Field of view 700 mm wide, 3.27 mm slice spacing, CT scan slice

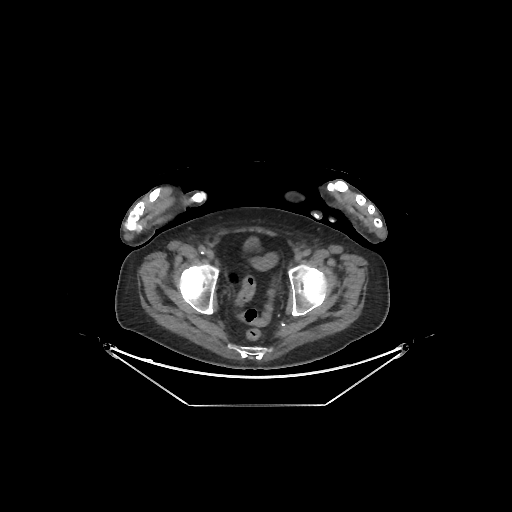

{
  "bone": [
    "rect(179, 264, 218, 314)",
    "rect(327, 181, 381, 227)",
    "rect(190, 192, 205, 201)",
    "rect(125, 188, 160, 230)",
    "rect(288, 265, 328, 315)",
    "rect(237, 347, 266, 359)"
  ]
}